FLAIR MRI.
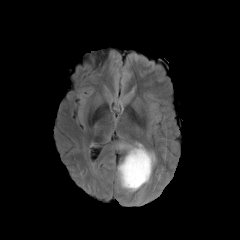
T1-weighted MRI.
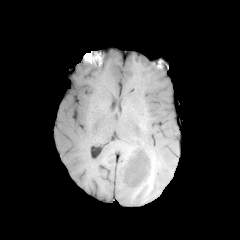
Post-contrast T1-weighted MR.
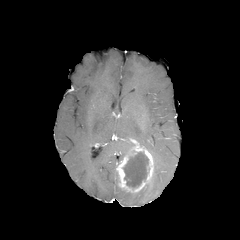
T2-weighted MR image.
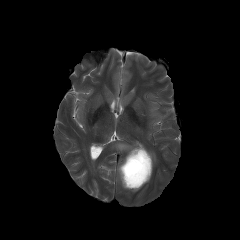
Brain
{"non-enhancing_tumor_core": ["box=[122, 152, 149, 189]"], "enhancing_tumor": ["box=[116, 145, 153, 192]"]}